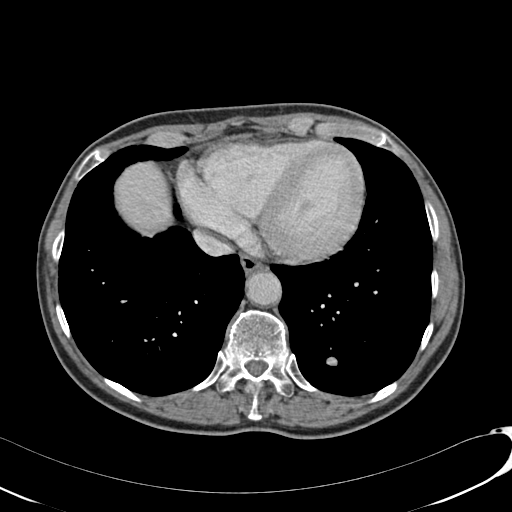

CT scan slice
Liver: <box>117,163,170,229</box>.